FLAIR MR.
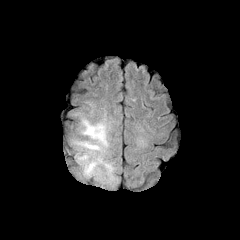
T1-weighted magnetic resonance.
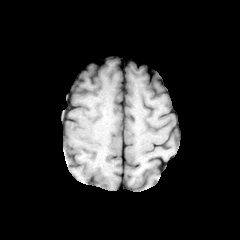
Post-contrast T1-weighted MRI.
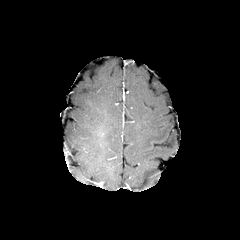
T2-weighted MR.
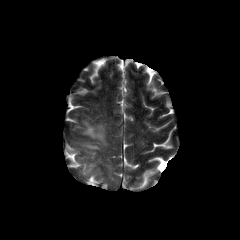
Image size 240x240 | Brain
• edema: bbox(74, 110, 114, 180)